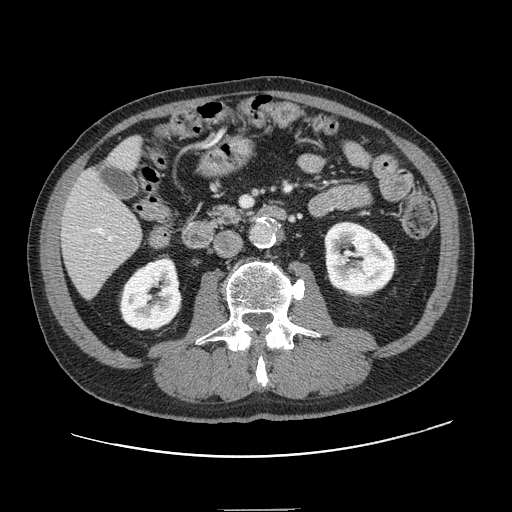

CT slice
The pancreas is at (202, 203, 250, 228).